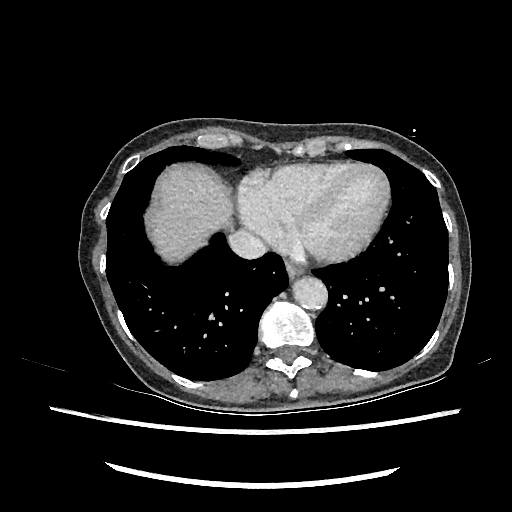

Computed tomography; Liver
The liver appears at 153,168,231,258.